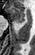 Medial temporal lobe. Magnetic resonance.

anterior_hippocampus:
  - (9,6,24,22)